CT image. Field of view 344 mm wide, 0.80 mm slice spacing. Slice index 124.

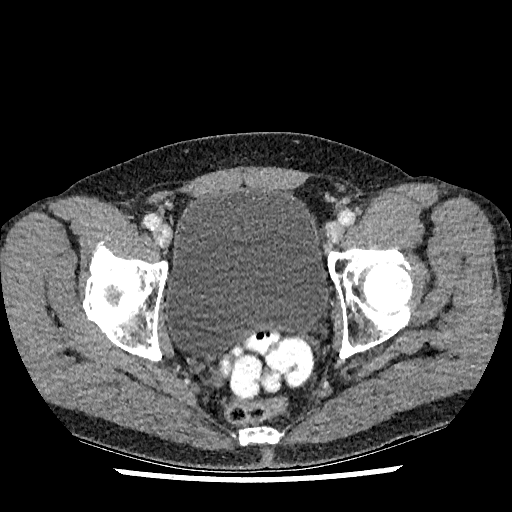 Urinary bladder: (165,188,328,356).